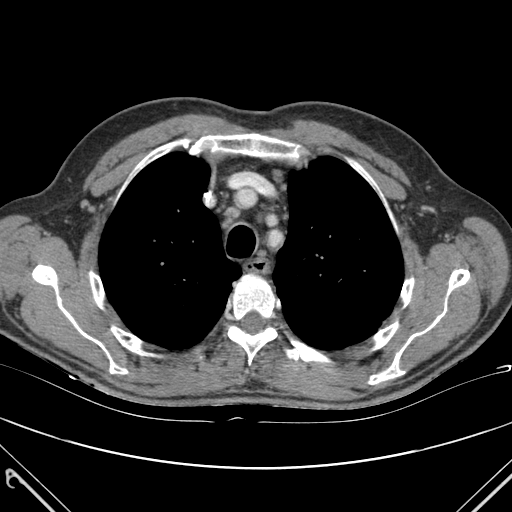
CT slice
2 lung regions are bounded by (273, 156, 403, 349), (98, 152, 241, 349). 12 bone regions appear at (287, 340, 328, 361), (374, 322, 398, 349), (131, 134, 301, 175), (111, 327, 146, 354), (228, 326, 277, 364), (401, 278, 413, 306), (89, 271, 104, 308), (233, 275, 274, 319), (350, 161, 377, 188), (447, 269, 469, 295), (368, 300, 446, 384), (32, 265, 127, 373).